Head; 240x240 px
FLAIR MR image.
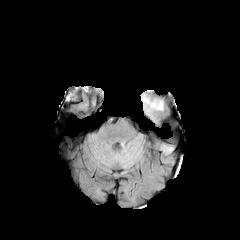
T1-weighted magnetic resonance.
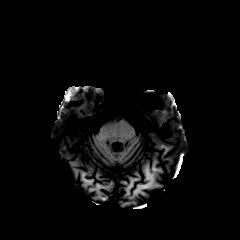
Post-contrast T1-weighted MRI.
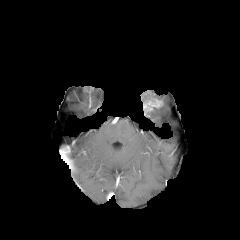
T2-weighted MR image.
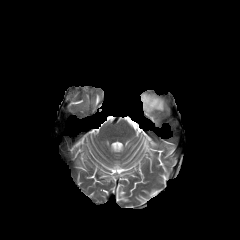
Enhancing tumor at left=141, top=94, right=163, bottom=115.